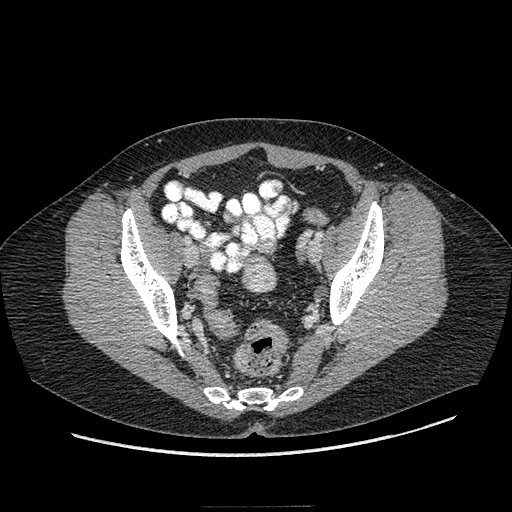
CT slice, Image size 512x512
Colon tumor = <bbox>234, 345, 252, 371</bbox>.